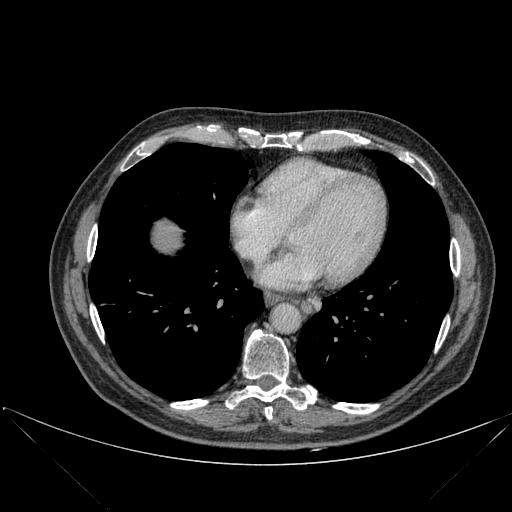 CT; Image size 512x512; Abdomen
Bone = left=262, top=132, right=300, bottom=147; left=321, top=130, right=367, bottom=142; left=233, top=330, right=316, bottom=409; left=87, top=224, right=97, bottom=261; left=435, top=318, right=449, bottom=350; left=450, top=238, right=460, bottom=275; left=239, top=128, right=258, bottom=134; left=130, top=144, right=149, bottom=155; left=90, top=305, right=104, bottom=342; left=265, top=407, right=272, bottom=419; left=171, top=399, right=207, bottom=409; left=333, top=402, right=378, bottom=413; left=405, top=153, right=413, bottom=162.
Liver = left=155, top=223, right=177, bottom=250.
Lung = left=88, top=143, right=262, bottom=400; left=297, top=151, right=452, bottom=402.